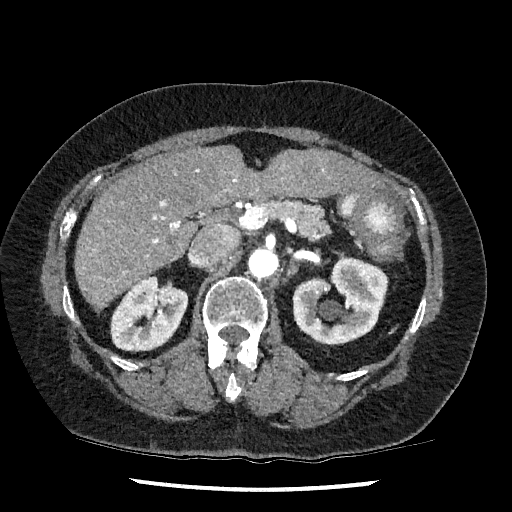 CT slice | Liver
Annotated regions:
- liver: <box>75,146,378,310</box>
- kidney: <box>293,258,387,343</box>, <box>111,277,187,350</box>